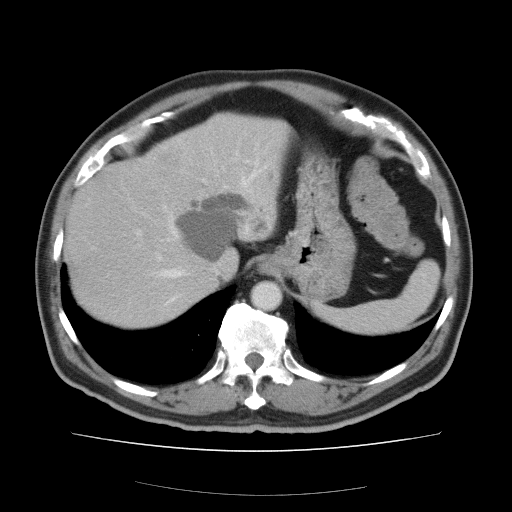

Abdomen | CT slice
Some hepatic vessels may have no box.
Liver tumor: bounding box region(160, 149, 179, 164).
Hepatic vessel: bounding box region(155, 253, 157, 259); region(161, 204, 177, 241); region(170, 269, 183, 276).